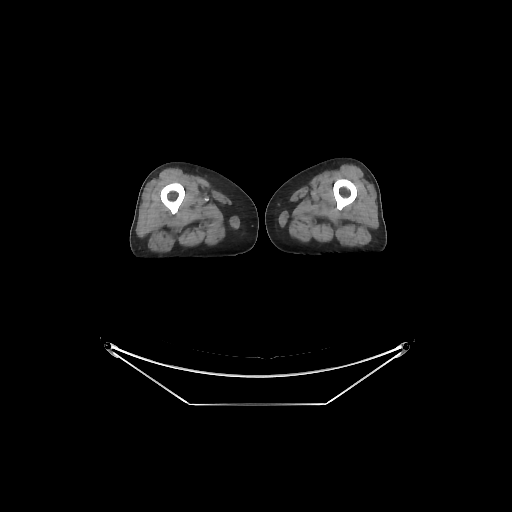 CT. 2 bone regions appear at 333 179 356 210, 160 182 184 214.